Field of view 405 mm wide, 2.50 mm slice spacing. CT slice.

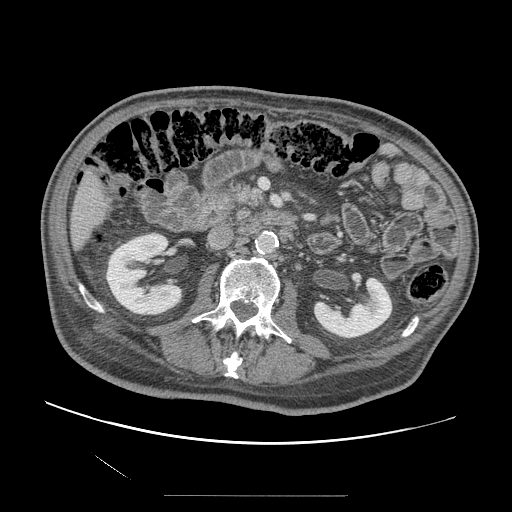

pancreas: 221,180,267,210